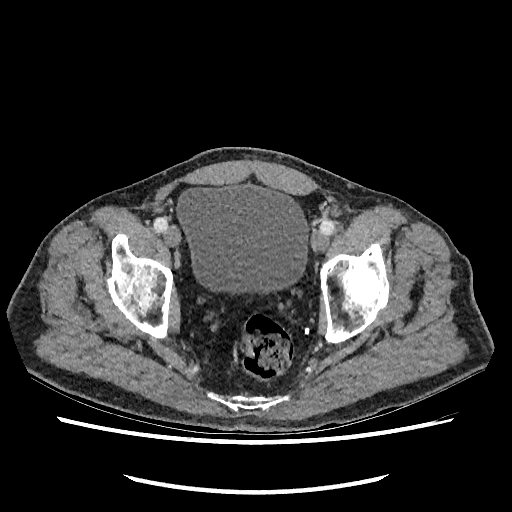 Computed tomography. Lower abdomen.

The urinary bladder is at left=176, top=182, right=308, bottom=292.